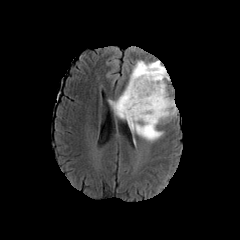
FLAIR MR.
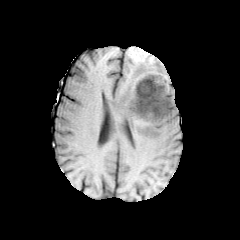
Same slice, T1-weighted MR image.
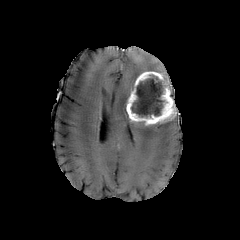
Same slice, post-contrast T1-weighted MR image.
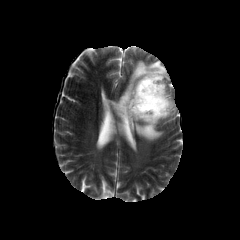
T2-weighted MR.
Head
The non-enhancing tumor core is located at l=131, t=76, r=164, b=116. The enhancing tumor appears at l=126, t=72, r=178, b=126. The edema is located at l=108, t=59, r=170, b=142.